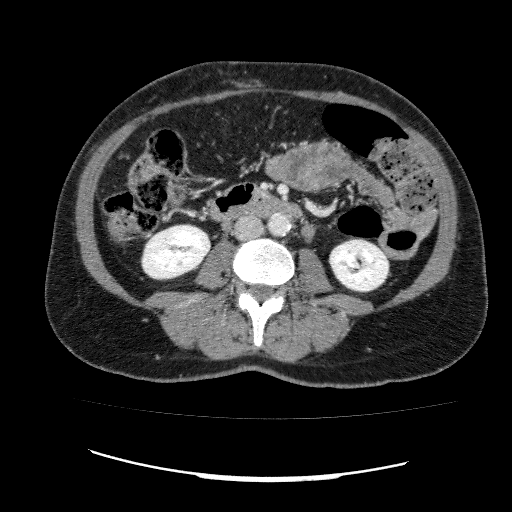

CT scan slice; Abdomen
Segmented structures:
- kidney: l=143, t=226, r=209, b=278; l=330, t=240, r=387, b=290